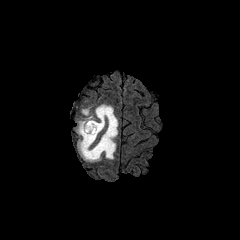
FLAIR magnetic resonance.
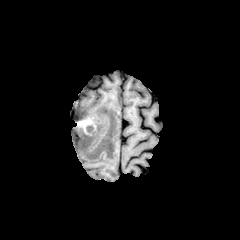
T1-weighted MR image.
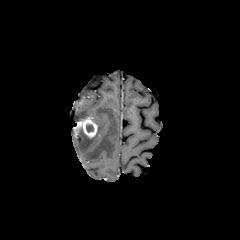
Post-contrast T1-weighted MR.
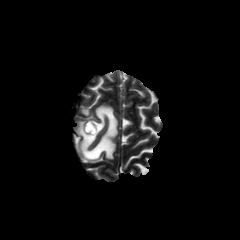
T2-weighted MR.
Brain. 240x240 px.
The edema is located at 76 104 117 162. The enhancing tumor lies within 76 117 97 138.